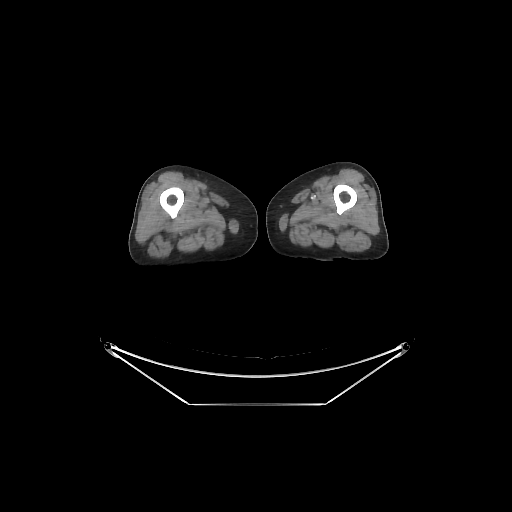
512x512 px. CT scan slice.
bone:
  - (160, 187, 183, 218)
  - (333, 184, 356, 214)